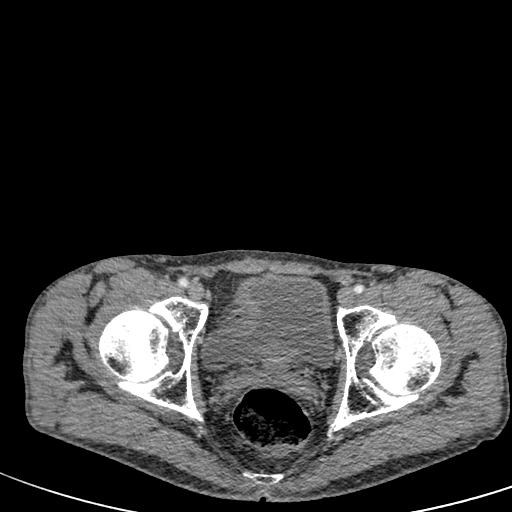

Computed tomography.
{
  "urinary_bladder": [
    "l=201, t=273, r=333, b=371"
  ]
}